FLAIR MRI.
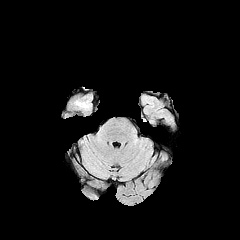
T1-weighted MRI.
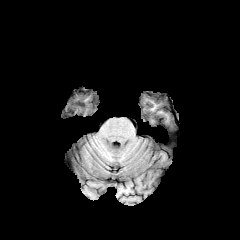
Post-contrast T1-weighted MRI.
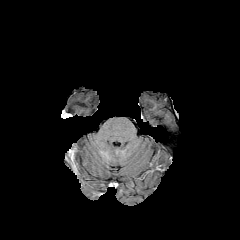
T2-weighted MR.
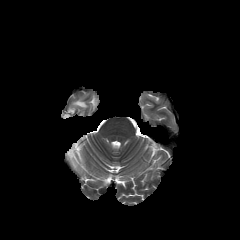
Brain
Segmented structures:
- edema: {"x1": 74, "y1": 99, "x2": 89, "y2": 110}